Abdomen, CT image
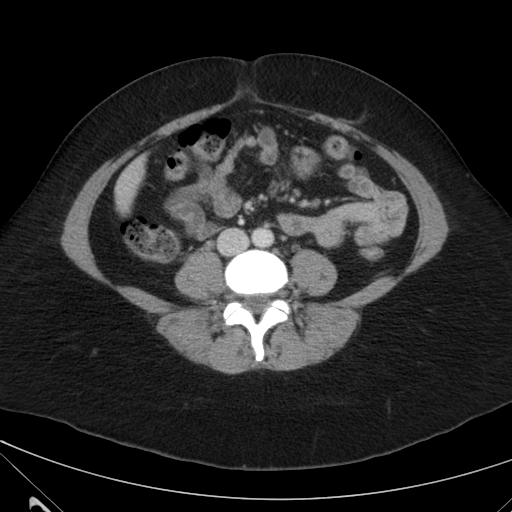

{
  "liver": [
    "115,158,144,202"
  ]
}